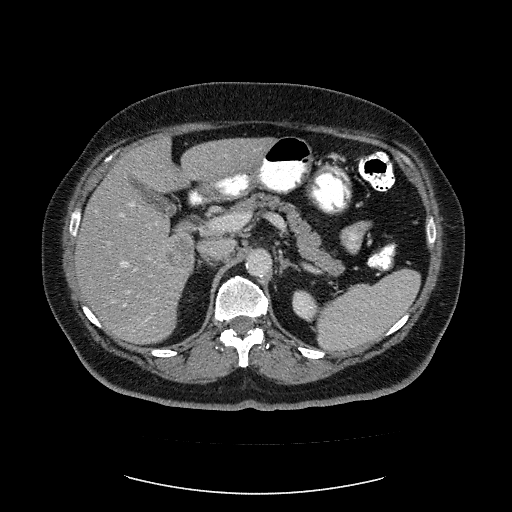 CT, 512x512 px
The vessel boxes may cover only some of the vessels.
{"hepatic_vessel": ["(148,256,152,259)", "(130,202,134,205)", "(120,213,123,215)", "(135,268,137,270)", "(121,261,128,266)", "(124,303,126,305)", "(217,175,245,183)", "(126,291,129,292)"], "liver_tumor": ["(173,236,191,271)"]}